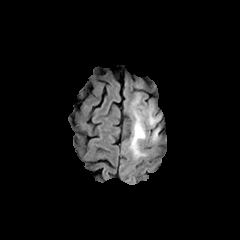
FLAIR magnetic resonance.
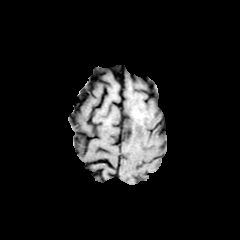
T1-weighted magnetic resonance of the same slice.
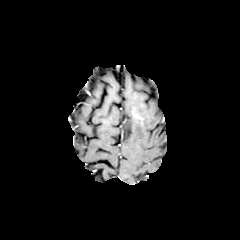
Post-contrast T1-weighted MRI of the same slice.
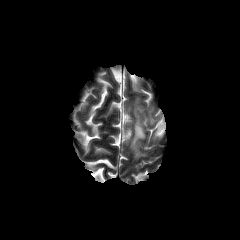
T2-weighted MR.
240x240 px. Brain.
Edema at [x1=128, y1=104, x2=160, y2=158].